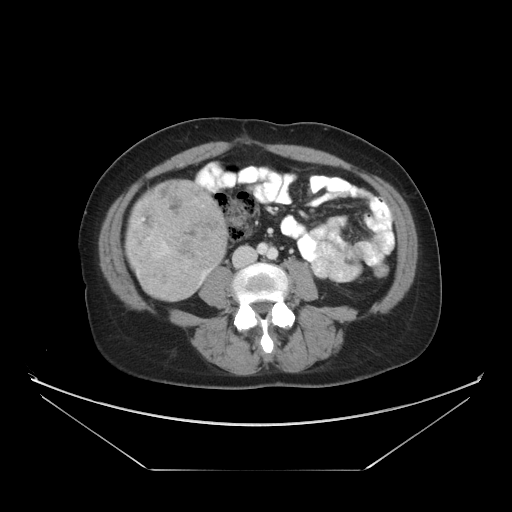
CT, Abdomen

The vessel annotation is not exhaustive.
The liver tumor is located at l=129, t=181, r=225, b=301.